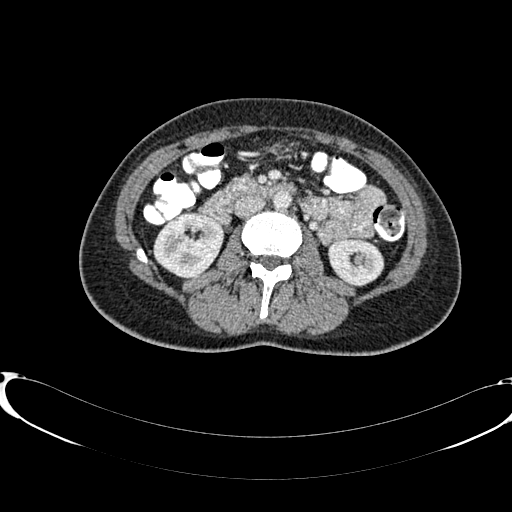 Abdomen; CT slice
- kidney: 155,215,222,276; 330,241,382,284